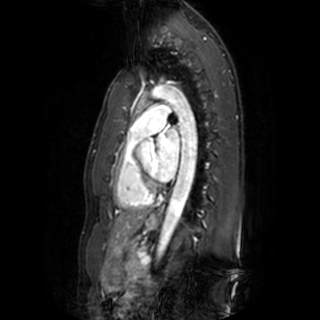 MR, Cardiac
Segmented structures:
- left atrium: bbox=[155, 129, 179, 180]